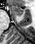 MRI slice
Anterior hippocampus at x1=9, y1=6, x2=22, y2=15.